Field of view 446 mm wide, 2.50 mm slice spacing | CT scan slice | Image size 512x512 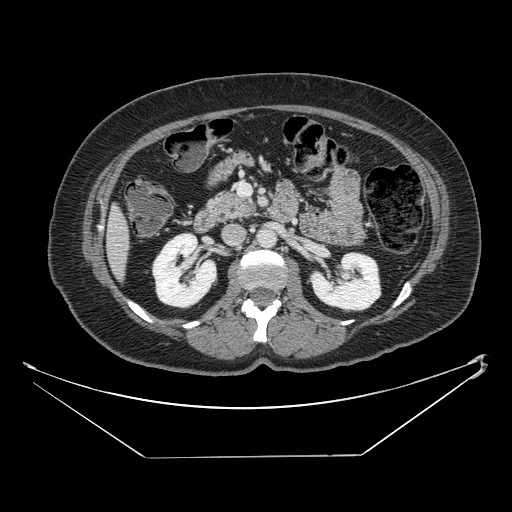
Segmented structures:
• pancreas: bbox(206, 190, 256, 224)